Hippocampus. Slice index 23. MR image. Field of view 38x52 mm.

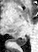
<segmentation>
  <posterior_hippocampus>region(13, 38, 26, 45)</posterior_hippocampus>
</segmentation>